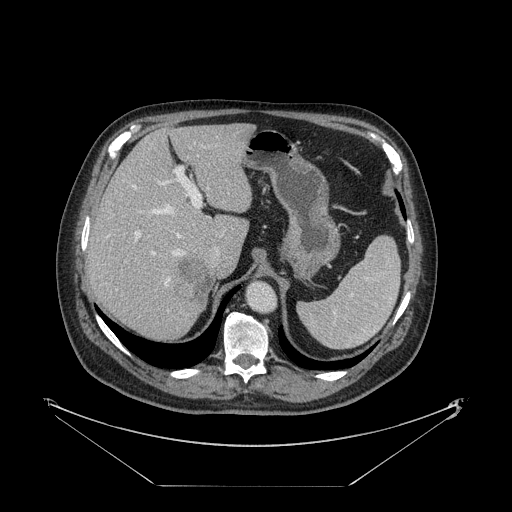
Abdomen | 512x512 px | CT
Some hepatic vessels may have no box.
6 hepatic vessel regions are located at 158:180:169:184, 135:231:140:238, 151:251:153:253, 165:278:168:285, 201:145:203:146, 176:234:179:236. The liver tumor lies within 178:257:210:303.